CT scan slice. 512x512 px.

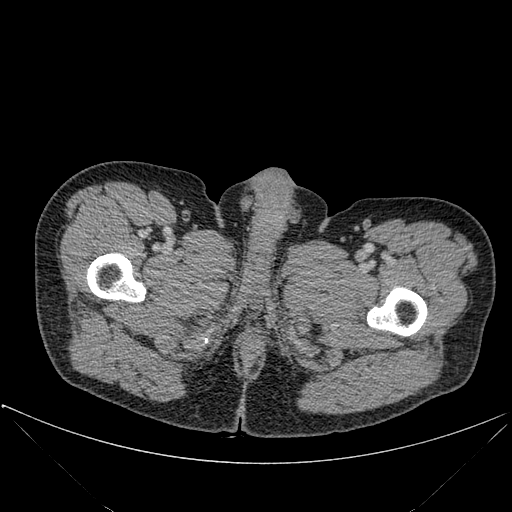 2 bone regions appear at (367,287,426,335), (87,253,145,301).